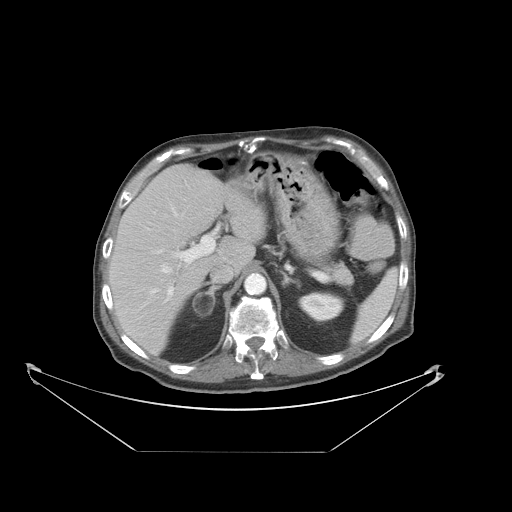

Abdomen | CT scan slice | 512x512 px
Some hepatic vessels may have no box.
Hepatic vessel = {"x1": 165, "y1": 287, "x2": 173, "y2": 302}, {"x1": 172, "y1": 209, "x2": 177, "y2": 216}, {"x1": 176, "y1": 225, "x2": 220, "y2": 263}, {"x1": 162, "y1": 264, "x2": 171, "y2": 273}, {"x1": 151, "y1": 289, "x2": 156, "y2": 293}, {"x1": 157, "y1": 250, "x2": 163, "y2": 253}.